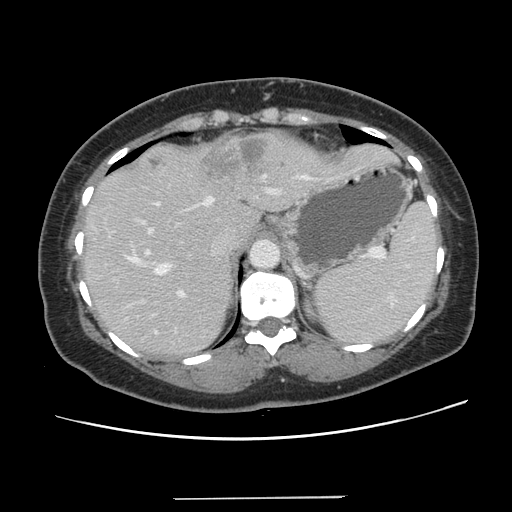 Computed tomography
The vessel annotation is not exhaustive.
11 hepatic vessel regions are bounded by rect(203, 197, 213, 204); rect(146, 250, 149, 254); rect(267, 189, 278, 192); rect(154, 202, 159, 205); rect(262, 175, 264, 179); rect(127, 254, 141, 264); rect(148, 228, 152, 232); rect(155, 331, 157, 333); rect(138, 220, 145, 223); rect(155, 263, 169, 274); rect(178, 291, 184, 296). The liver tumor is at rect(200, 136, 269, 183).